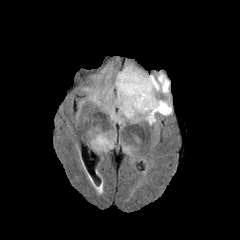
FLAIR magnetic resonance.
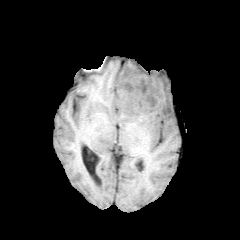
T1-weighted MR image.
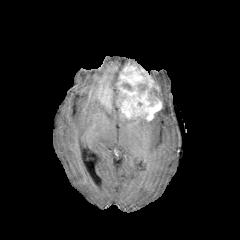
Post-contrast T1-weighted magnetic resonance.
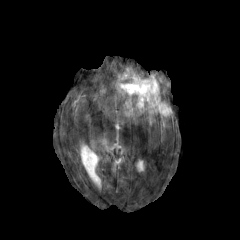
T2-weighted MR image.
Head
Edema at bbox(93, 133, 116, 151); bbox(83, 65, 172, 125).
Enhancing tumor at bbox(97, 86, 112, 112); bbox(115, 64, 161, 120).
Non-enhancing tumor core at bbox(137, 84, 147, 93); bbox(121, 83, 133, 91).